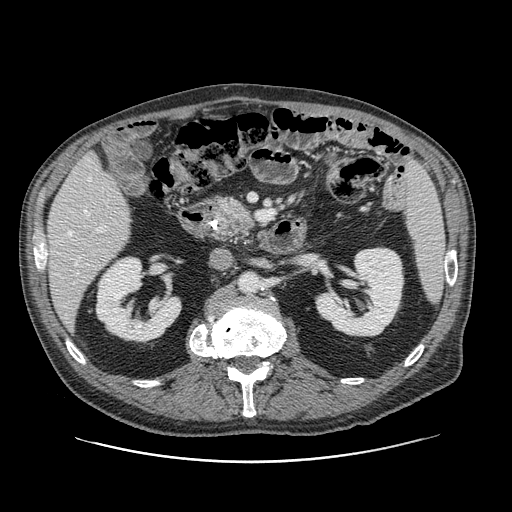 CT slice
The pancreas is at x1=218 y1=198 x2=252 y2=235.